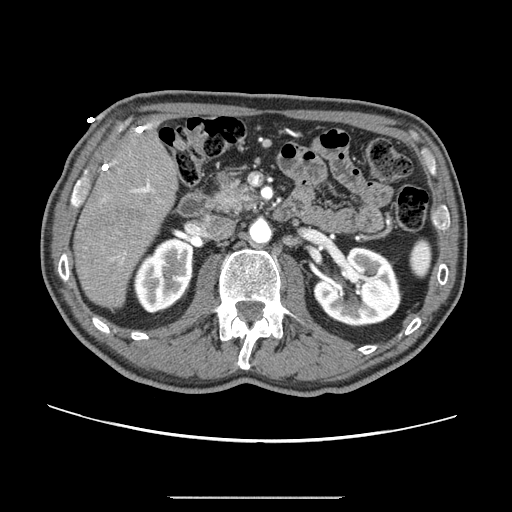

Computed tomography. Annotated regions:
* pancreatic tumor: x1=225 y1=188 x2=241 y2=198
* pancreas: x1=213 y1=173 x2=262 y2=212